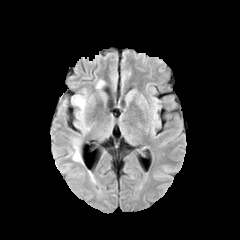
FLAIR MR image.
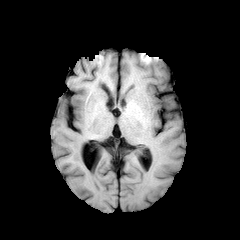
Same slice, T1-weighted MRI.
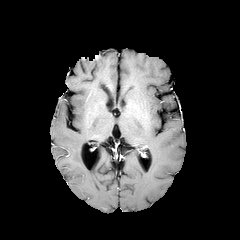
Post-contrast T1-weighted magnetic resonance.
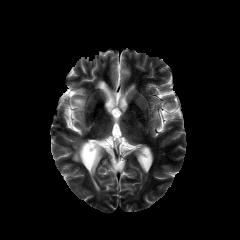
T2-weighted MRI.
Head
Edema — bbox=[95, 80, 104, 88]; bbox=[70, 137, 82, 162]; bbox=[70, 91, 89, 133].